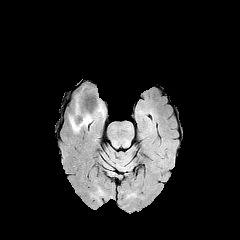
FLAIR MR image.
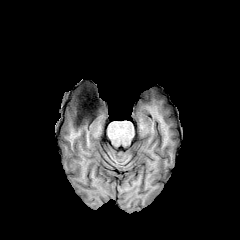
T1-weighted MR.
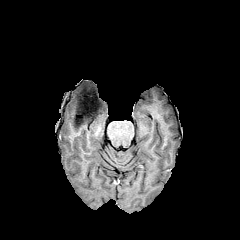
Post-contrast T1-weighted MR image.
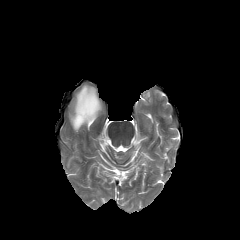
T2-weighted MRI.
Brain
<segmentation>
  <non-enhancing_tumor_core>box=[77, 98, 100, 121]</non-enhancing_tumor_core>
  <edema>box=[85, 102, 97, 113]; box=[75, 102, 82, 115]; box=[69, 102, 104, 130]</edema>
</segmentation>